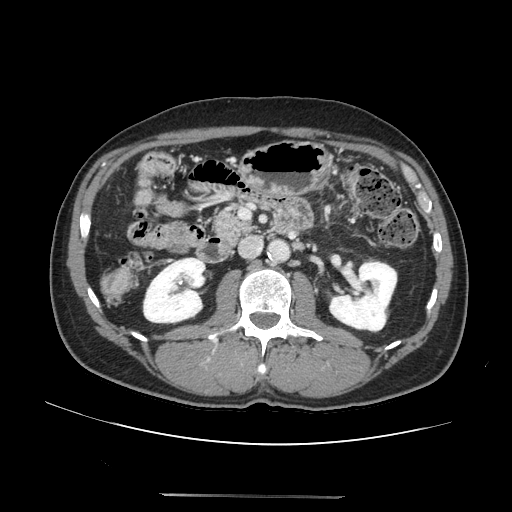

Image size 512x512. Computed tomography. pancreas:
  - rect(212, 210, 257, 244)